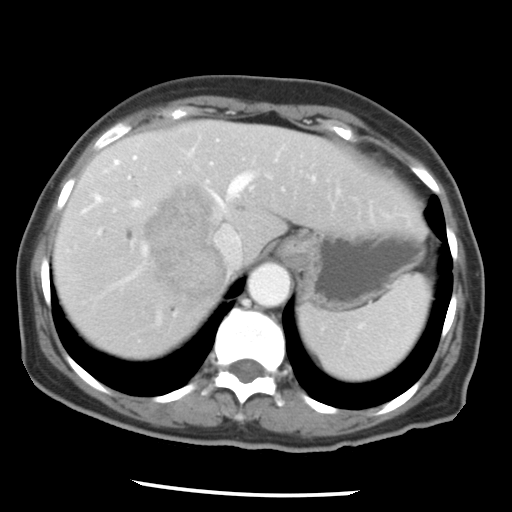 Abdomen. CT slice.
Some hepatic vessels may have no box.
<segmentation>
  <liver_tumor><bbox>142, 181, 225, 302</bbox></liver_tumor>
  <hepatic_vessel><bbox>92, 193, 103, 205</bbox>, <bbox>128, 274, 135, 278</bbox>, <bbox>189, 150, 192, 155</bbox>, <bbox>83, 207, 90, 212</bbox>, <bbox>103, 158, 120, 172</bbox>, <bbox>131, 199, 141, 206</bbox>, <bbox>142, 245, 145, 253</bbox>, <bbox>203, 171, 254, 215</bbox>, <bbox>132, 155, 137, 160</bbox>, <bbox>215, 225, 240, 263</bbox></hepatic_vessel>
</segmentation>